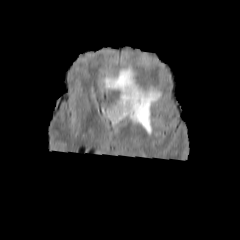
FLAIR MR.
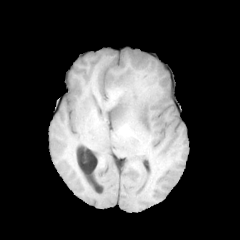
Same slice, T1-weighted MR image.
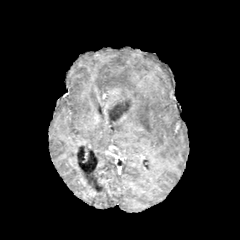
Post-contrast T1-weighted magnetic resonance.
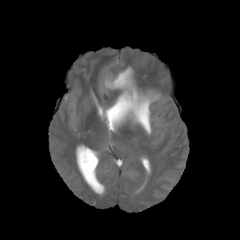
T2-weighted MR image.
Image size 240x240
Segmented structures:
• non-enhancing tumor core: region(108, 99, 131, 121)
• edema: region(104, 67, 161, 132)